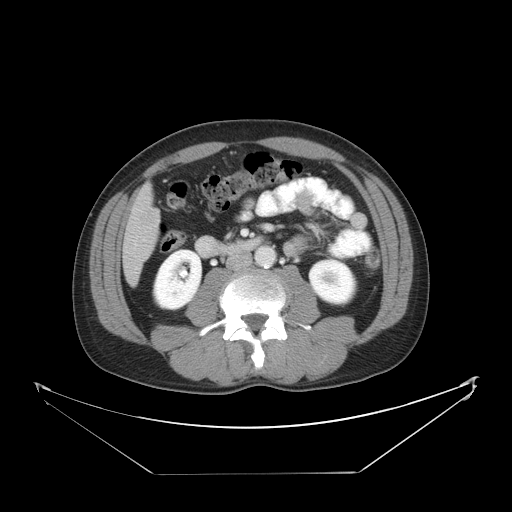
Liver. CT scan slice.

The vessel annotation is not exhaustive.
{
  "liver_tumor": [
    "148, 213, 160, 223"
  ],
  "hepatic_vessel": [
    "148, 225, 153, 228",
    "135, 267, 137, 269",
    "134, 241, 136, 245"
  ]
}